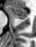

Image size 36x47 | MRI

Posterior hippocampus = l=14, t=17, r=26, b=18.
Anterior hippocampus = l=7, t=5, r=27, b=16.